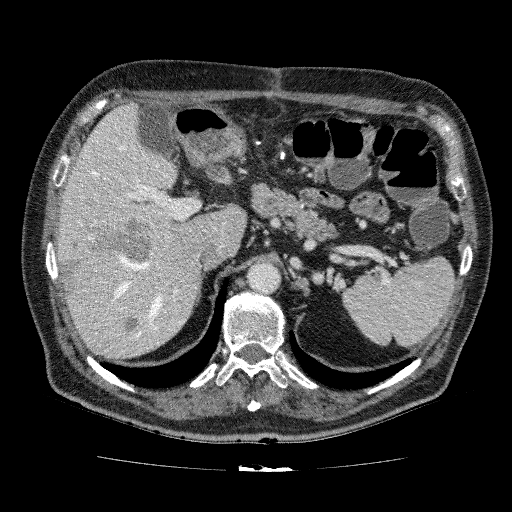
CT scan slice. Abdomen. 5 focal liver lesion regions are located at [120, 314, 142, 336], [69, 213, 153, 261], [75, 181, 83, 188], [164, 312, 174, 323], [58, 256, 83, 298]. 2 liver regions appear at [85, 231, 100, 243], [56, 102, 246, 358].